FLAIR MR image.
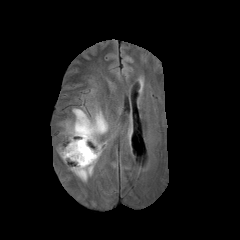
T1-weighted MR image.
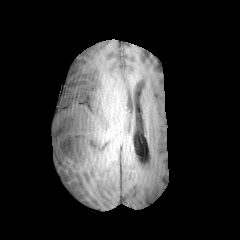
Post-contrast T1-weighted MR image.
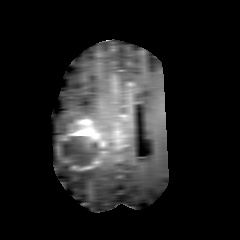
T2-weighted MRI.
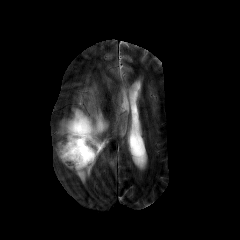
Brain
The non-enhancing tumor core is located at 56:121:104:171. 2 edema regions are bounded by 70:169:92:181, 61:108:107:134. The enhancing tumor is located at 68:118:104:147.